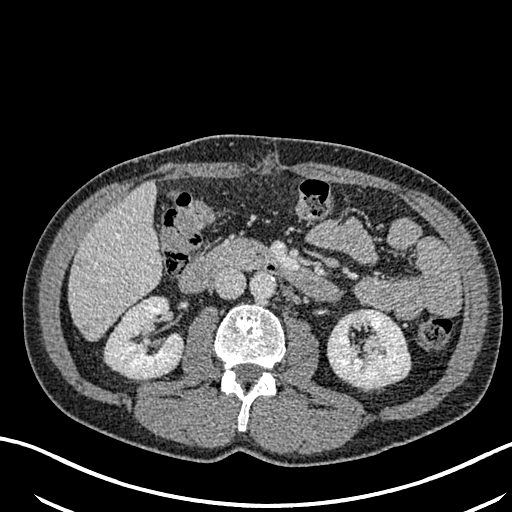
Computed tomography
2 kidney regions appear at (left=328, top=310, right=409, bottom=387), (left=105, top=297, right=182, bottom=377). The liver is bounded by (left=69, top=182, right=160, bottom=339). 2 liver lesion regions appear at (left=74, top=258, right=89, bottom=268), (left=78, top=322, right=94, bottom=337).